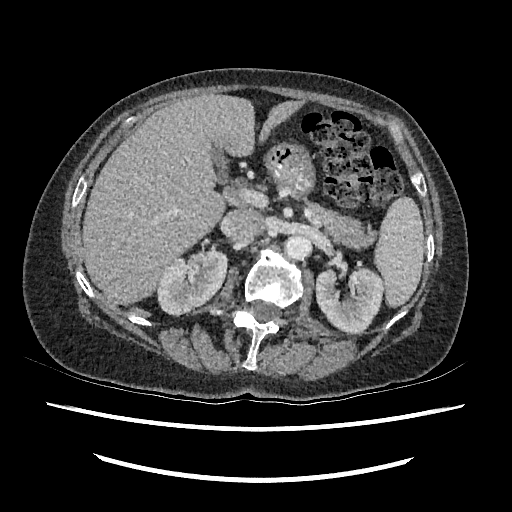
CT | 512x512 px | Abdomen

2 liver regions appear at box=[259, 101, 303, 142]; box=[82, 95, 255, 303]. 2 kidney regions are bounded by box=[316, 257, 383, 332]; box=[158, 250, 226, 314].